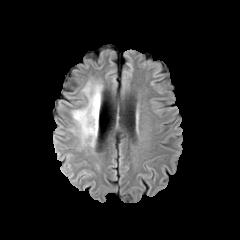
FLAIR MR.
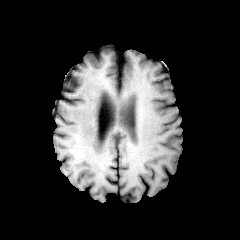
T1-weighted MR.
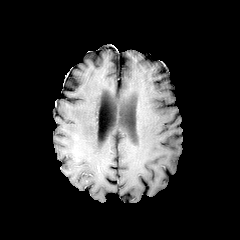
Post-contrast T1-weighted MRI.
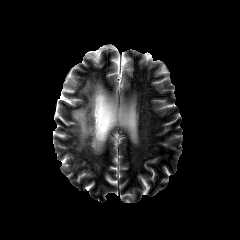
T2-weighted MR image.
Head
The edema lies within 70,80,103,147.